CT | Abdomen 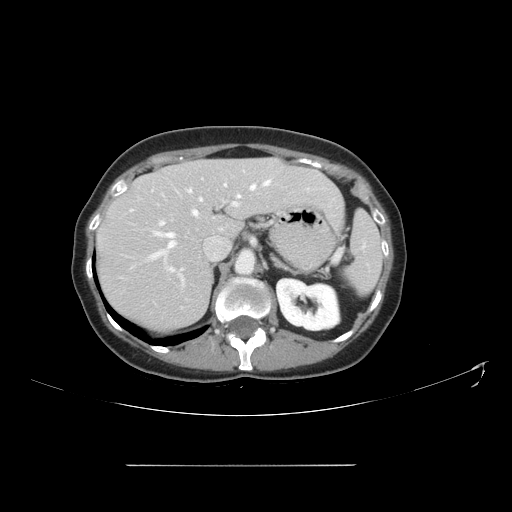
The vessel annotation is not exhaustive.
Hepatic vessel at x1=178 y1=269 x2=184 y2=285, x1=237 y1=194 x2=240 y2=197, x1=199 y1=197 x2=202 y2=201, x1=222 y1=200 x2=224 y2=202, x1=159 y1=221 x2=164 y2=225, x1=224 y1=184 x2=226 y2=186, x1=250 y1=184 x2=255 y2=189, x1=166 y1=268 x2=173 y2=271, x1=264 y1=180 x2=270 y2=185, x1=153 y1=231 x2=175 y2=247, x1=149 y1=250 x2=167 y2=263, x1=192 y1=210 x2=197 y2=215, x1=187 y1=188 x2=191 y2=192, x1=232 y1=202 x2=238 y2=205.
Liver tumor at x1=238 y1=169 x2=264 y2=179.